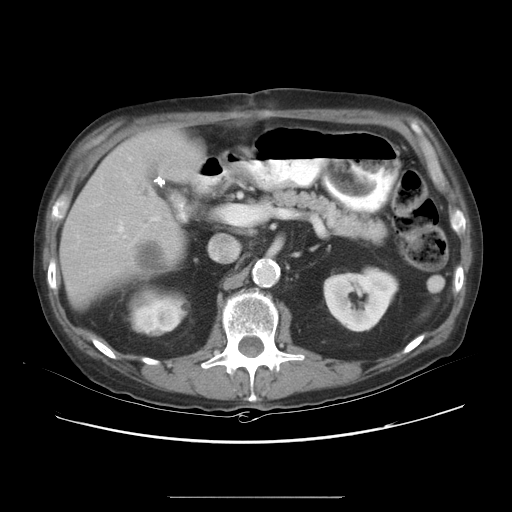 512x512, Liver, CT slice
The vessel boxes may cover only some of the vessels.
liver_tumor:
  - <box>137,242,163,273</box>
hepatic_vessel:
  - <box>220,205,259,225</box>
  - <box>118,221,125,236</box>